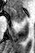 MR, 35x53
The anterior hippocampus appears at 7 7 25 23.